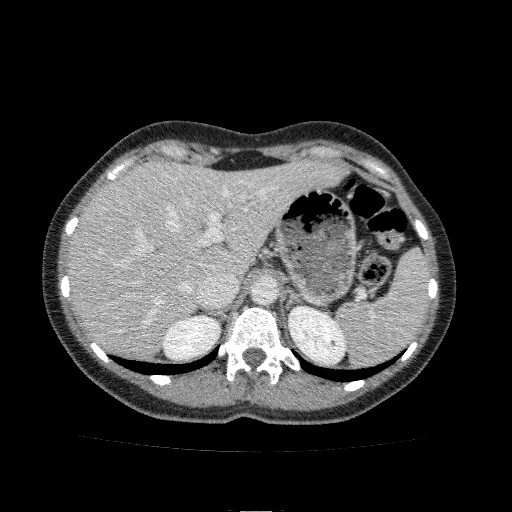
CT scan slice

<segmentation>
  <kidney>(163,316,219,359), (289,306,345,363)</kidney>
  <liver>(67,158,343,356)</liver>
</segmentation>